512x512 | CT
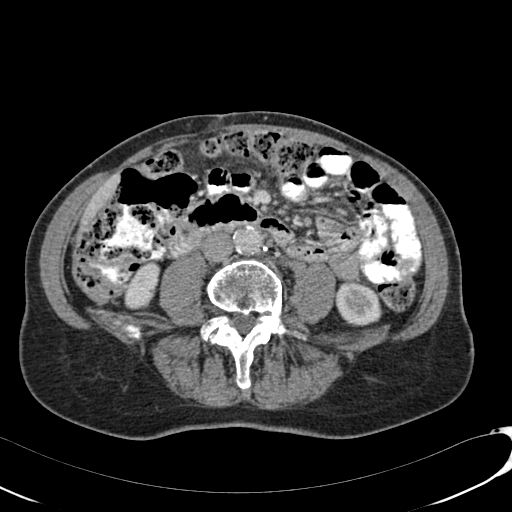 Liver — bbox=[80, 174, 119, 230].
Kidney — bbox=[337, 283, 379, 324]; bbox=[124, 263, 158, 307].